512x512 px; Computed tomography
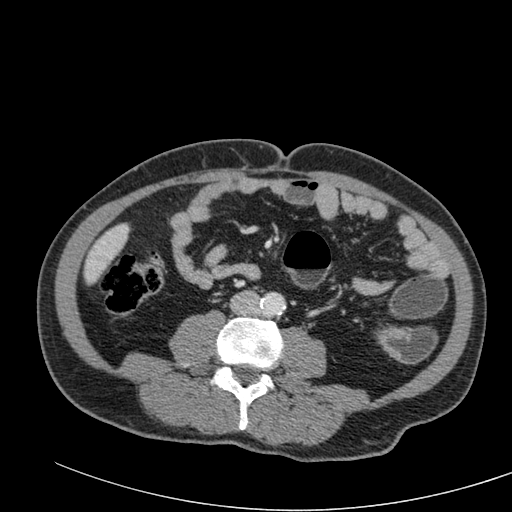
The liver lies within left=85, top=224, right=128, bottom=282.